FLAIR MRI.
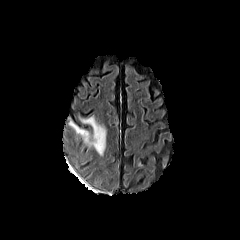
T1-weighted MR.
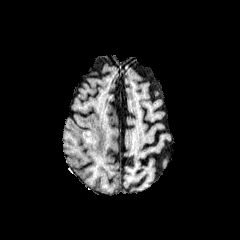
Post-contrast T1-weighted MR image.
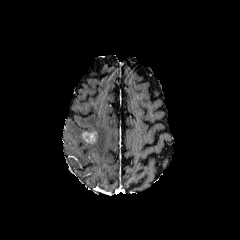
T2-weighted MR image.
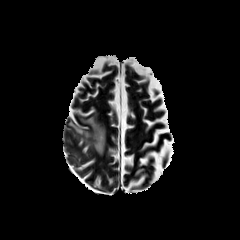
Head
Enhancing tumor: (81, 131, 97, 144).
Edema: (79, 114, 106, 155), (68, 118, 90, 135).